CT image, Slice 66 of 94, Abdomen, 512x512 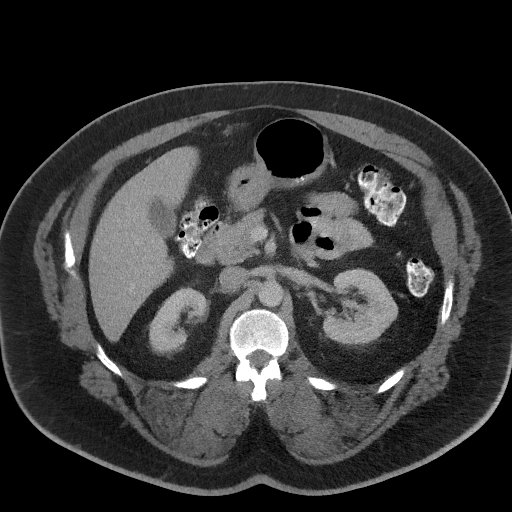

pancreas:
  - box(196, 211, 263, 265)